CT scan slice
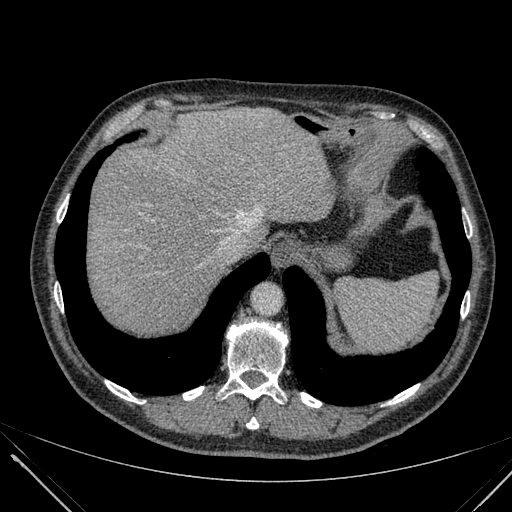

Annotated regions:
• liver: 87 107 327 335